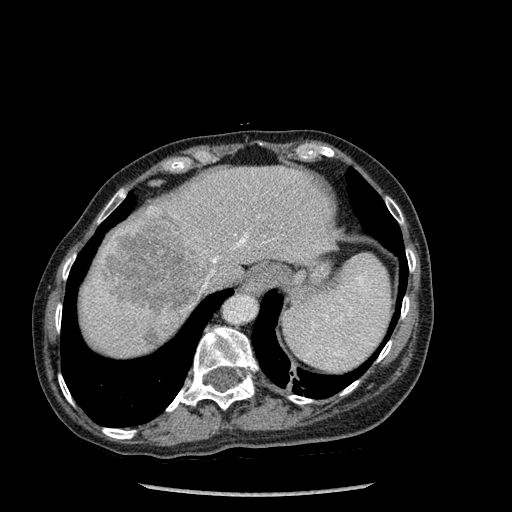 CT scan slice. 512x512.

liver lesion: (144, 329, 158, 344), (102, 215, 206, 311) | lung: (60, 193, 230, 427), (346, 169, 408, 301), (252, 291, 369, 398) | liver: (78, 166, 339, 358) | bone: (58, 374, 72, 404), (401, 296, 409, 318), (406, 248, 415, 271), (102, 428, 135, 439), (288, 395, 312, 404), (377, 341, 391, 361), (166, 327, 257, 411), (62, 254, 75, 279), (97, 189, 125, 223), (385, 197, 403, 223), (54, 304, 61, 331), (340, 380, 358, 395)